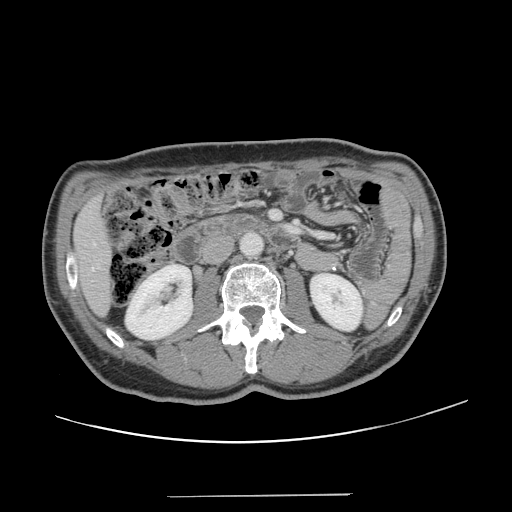

Liver | CT
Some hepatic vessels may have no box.
Hepatic vessel — 93:243:95:246, 92:268:93:269.